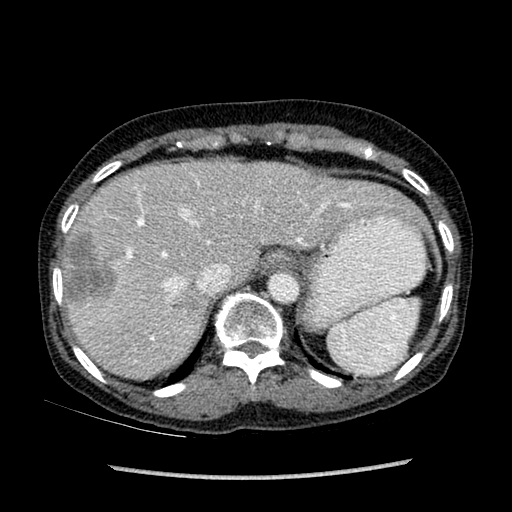

CT scan slice.
Liver: bounding box rect(62, 161, 432, 377).
Hepatic lesion: bounding box rect(60, 232, 117, 306); rect(171, 302, 197, 310).